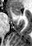 32x46. Medial temporal lobe. MR image.

The anterior hippocampus is located at region(11, 8, 22, 15).